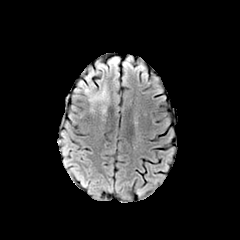
FLAIR magnetic resonance.
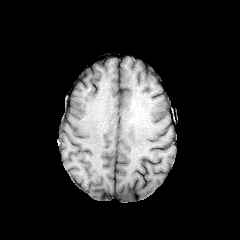
T1-weighted MRI.
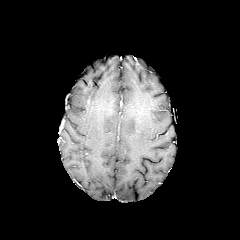
Same slice, post-contrast T1-weighted MR image.
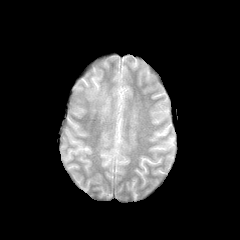
T2-weighted magnetic resonance of the same slice.
240x240
edema:
  - box=[82, 73, 109, 115]